Image size 512x512. Liver. CT scan slice. Slice 119 of 129.

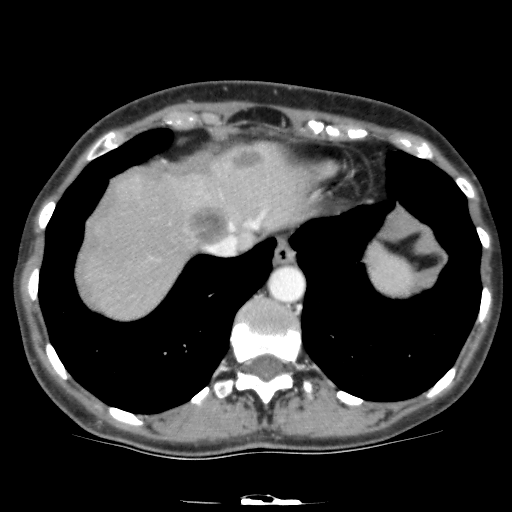 hepatic lesion: box=[186, 204, 231, 245]; box=[231, 148, 264, 169] | liver: box=[81, 141, 314, 319]